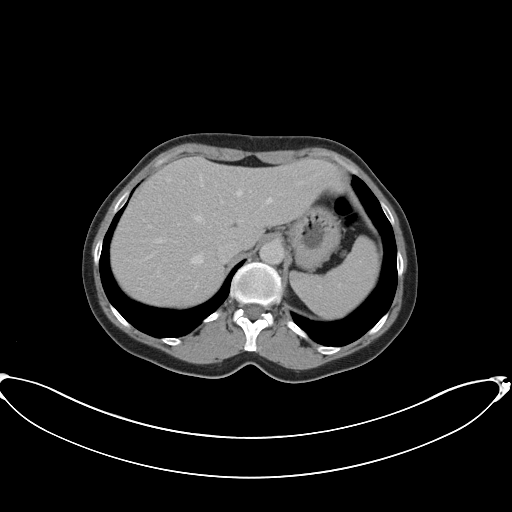
CT image

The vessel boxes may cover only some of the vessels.
5 hepatic vessel regions appear at x1=195, y1=216, x2=200, y2=220; x1=236, y1=189, x2=242, y2=196; x1=193, y1=258, x2=200, y2=261; x1=265, y1=197, x2=272, y2=204; x1=158, y1=240, x2=161, y2=241.